Slice index 44 | CT image
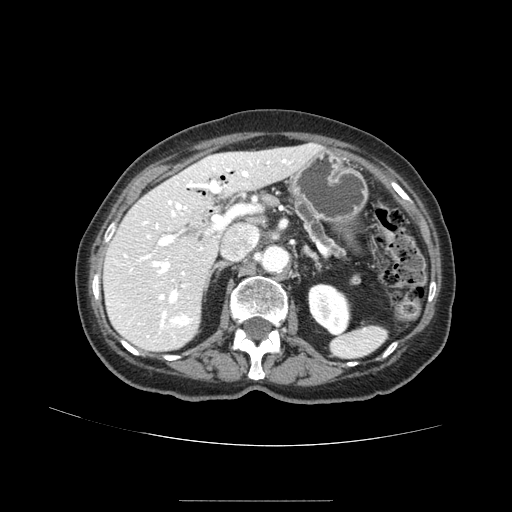 Pancreas: bounding box left=293, top=200, right=343, bottom=257.